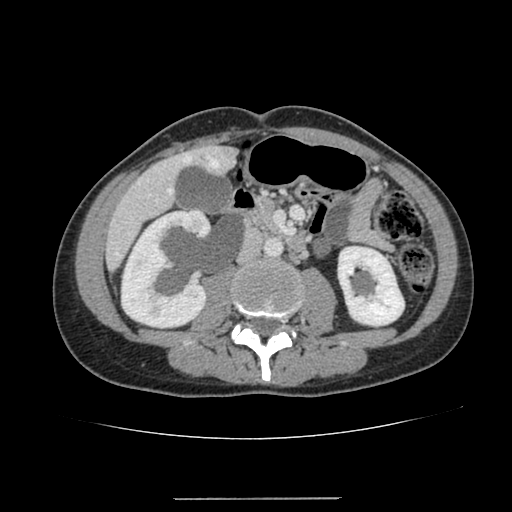 Liver. 512x512 px. Computed tomography.
2 kidney regions are bounded by {"x1": 122, "y1": 211, "x2": 209, "y2": 327}, {"x1": 338, "y1": 247, "x2": 404, "y2": 325}. The liver lies within {"x1": 106, "y1": 145, "x2": 237, "y2": 271}.